CT slice. Chest.

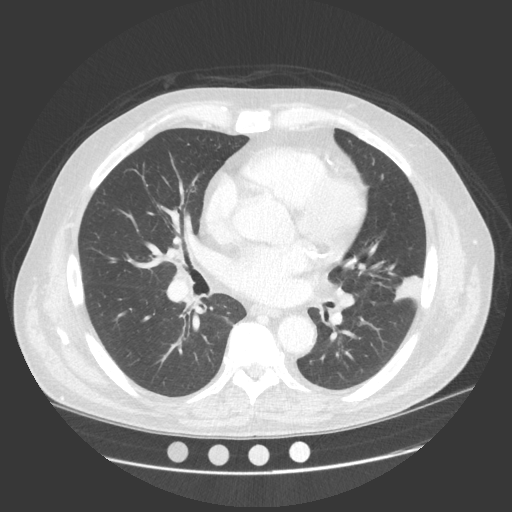
- lung tumor: box(393, 275, 421, 306)